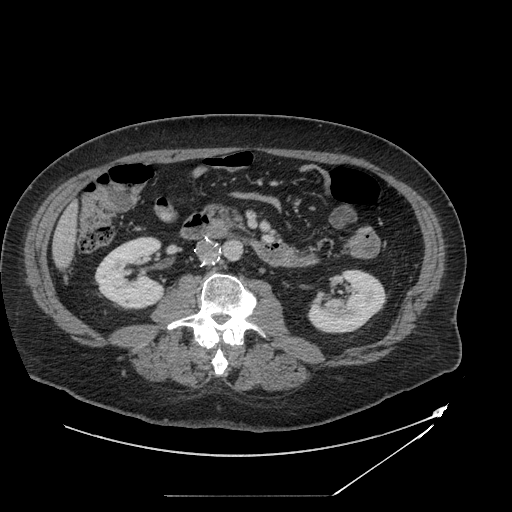

Computed tomography. 512x512 px. {
  "pancreas": [
    "(206, 204, 240, 224)"
  ]
}